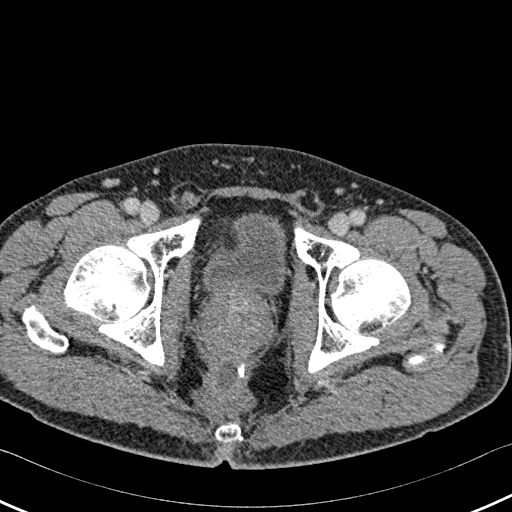 Lower abdomen. CT.
Urinary bladder: 203 212 287 305.
Bone: 215 423 243 441, 64 219 199 366, 23 306 67 351, 294 228 410 372, 409 356 423 363.